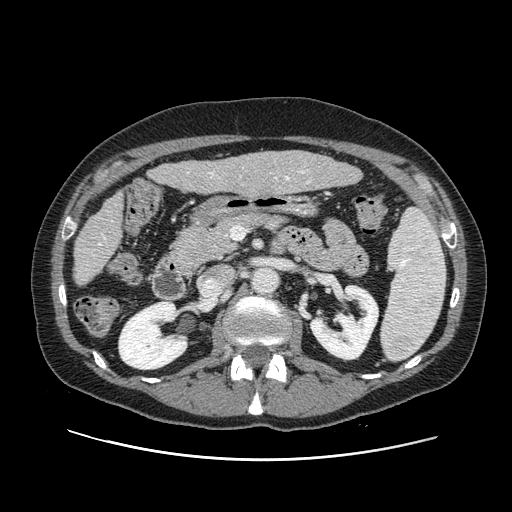 CT scan slice

The pancreas is bounded by rect(170, 213, 286, 276).